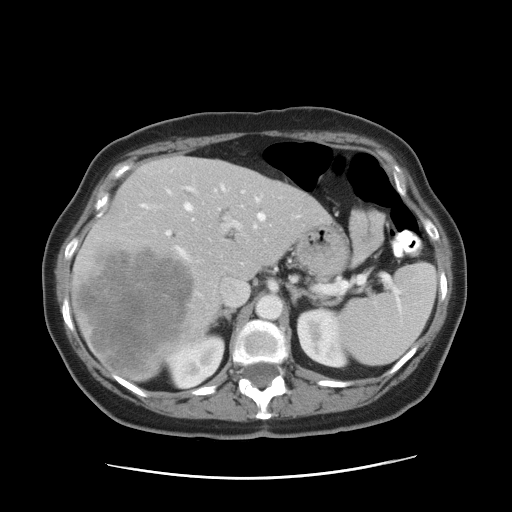
Computed tomography.
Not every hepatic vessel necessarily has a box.
Findings:
- liver tumor: [75, 239, 194, 377]
- hepatic vessel: [258, 213, 265, 220], [167, 190, 171, 193], [219, 186, 224, 190], [225, 217, 227, 219], [242, 191, 243, 192], [166, 231, 170, 234], [178, 248, 187, 258], [256, 198, 260, 202], [185, 187, 194, 191], [254, 225, 256, 227], [184, 203, 192, 210], [222, 278, 248, 307], [141, 204, 147, 208], [231, 222, 240, 227]